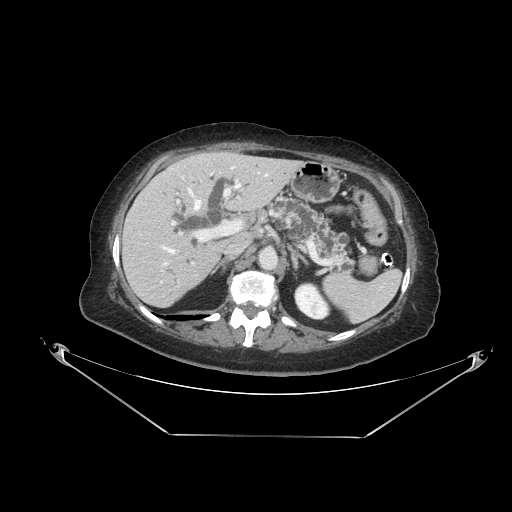
CT scan slice
{"pancreas": ["(x1=271, y1=197, x2=354, y2=272)"]}